FLAIR MR.
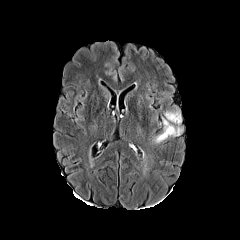
T1-weighted magnetic resonance.
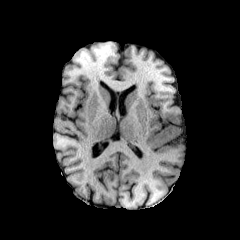
Post-contrast T1-weighted MRI.
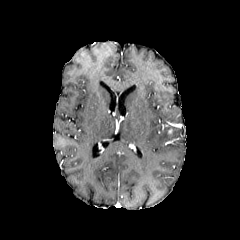
T2-weighted MR.
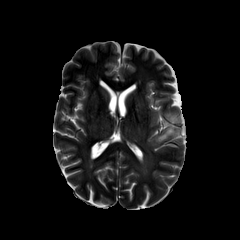
Head
edema: (164,107,181,123), (152,126,180,144)